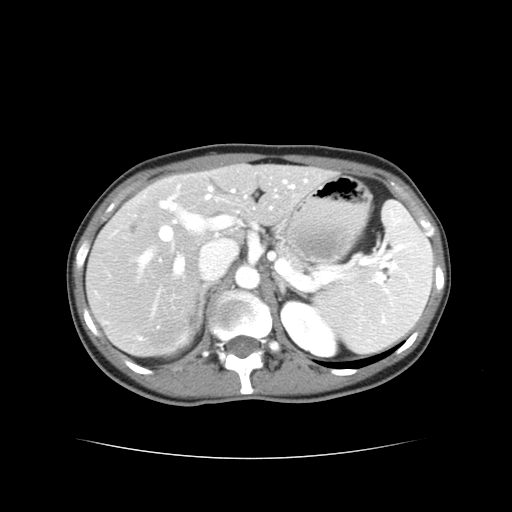

CT. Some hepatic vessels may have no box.
{
  "liver_tumor": [
    "left=133, top=218, right=142, bottom=229"
  ],
  "hepatic_vessel": [
    "left=161, top=227, right=171, bottom=240",
    "left=175, top=258, right=183, bottom=271",
    "left=207, top=196, right=209, bottom=198",
    "left=140, top=253, right=151, bottom=265",
    "left=226, top=219, right=228, bottom=221",
    "left=209, top=188, right=211, bottom=190",
    "left=284, top=181, right=286, bottom=183",
    "left=292, top=186, right=293, bottom=187",
    "left=162, top=198, right=173, bottom=208"
  ]
}